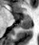
MR image; Hippocampus
The posterior hippocampus appears at rect(19, 21, 31, 29). 2 anterior hippocampus regions are located at rect(15, 16, 18, 17); rect(21, 15, 31, 20).